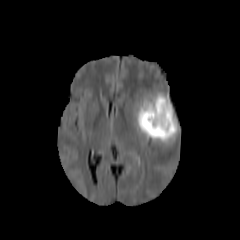
FLAIR MR image.
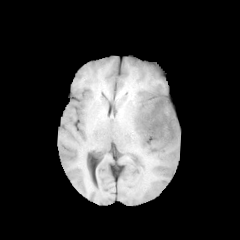
T1-weighted MR.
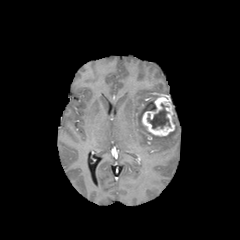
Post-contrast T1-weighted MR.
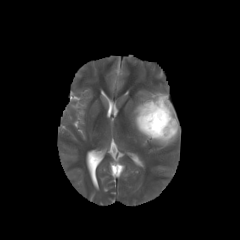
T2-weighted MR.
Head, 240x240 px
The enhancing tumor appears at region(141, 95, 175, 136). 2 non-enhancing tumor core regions appear at region(147, 104, 168, 128); region(143, 100, 156, 113). The edema lies within region(128, 95, 179, 145).